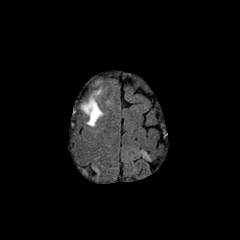
FLAIR magnetic resonance.
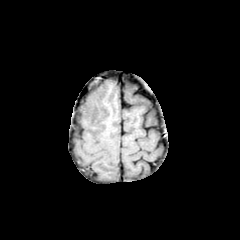
Same slice, T1-weighted MRI.
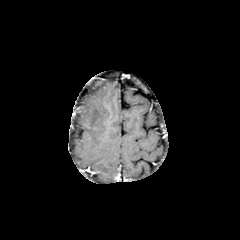
Post-contrast T1-weighted MR image of the same slice.
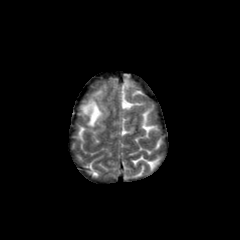
T2-weighted MR image.
240x240, Brain
edema: (x1=82, y1=90, x2=103, y2=126)